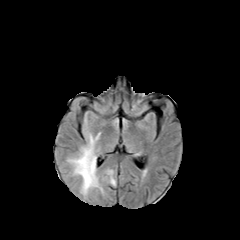
FLAIR magnetic resonance.
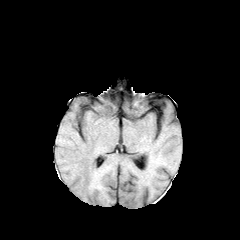
Same slice, T1-weighted MRI.
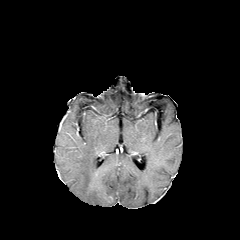
Same slice, post-contrast T1-weighted MRI.
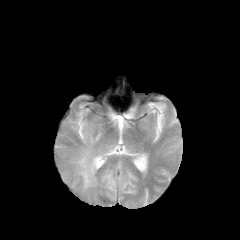
Same slice, T2-weighted magnetic resonance.
240x240
edema: left=69, top=130, right=104, bottom=194; left=101, top=169, right=116, bottom=187